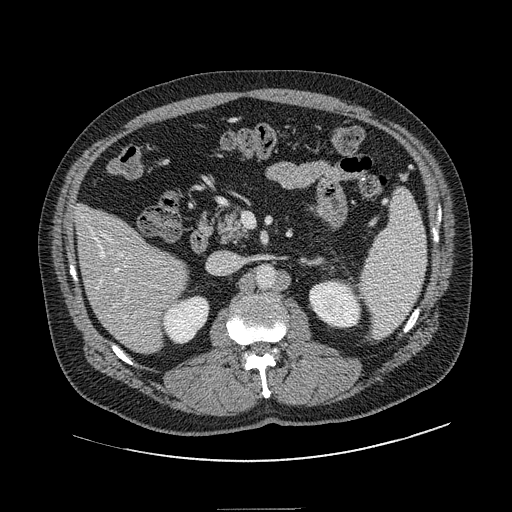

CT slice. 512x512 px. <segmentation>
  <pancreas>(217, 214, 247, 241)</pancreas>
</segmentation>